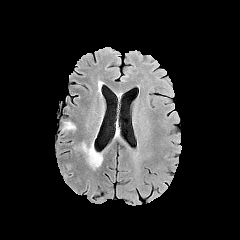
FLAIR magnetic resonance.
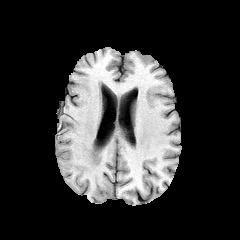
T1-weighted MRI.
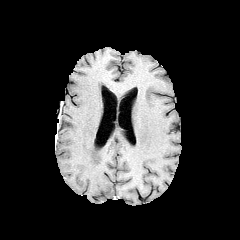
Post-contrast T1-weighted MR.
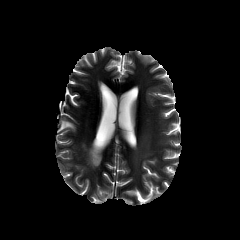
Same slice, T2-weighted MR image.
Head.
The edema lies within 76 142 101 168.